512x512 px, Field of view 360 mm wide, 0.80 mm slice spacing, CT scan slice
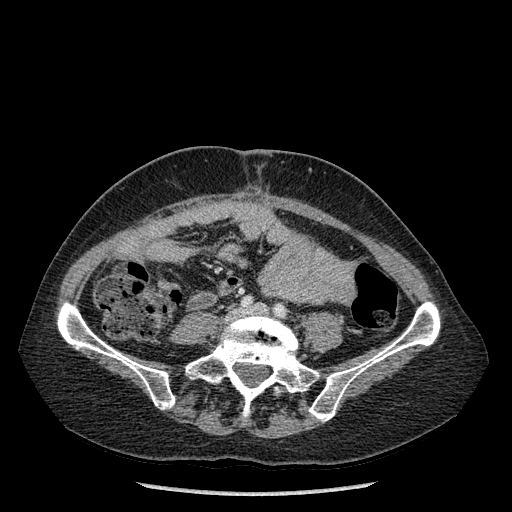 <segmentation>
  <bone>l=186, t=313, r=319, b=417; l=57, t=301, r=174, b=409; l=308, t=301, r=439, b=421</bone>
</segmentation>